Field of view 437x437 mm, Computed tomography, Slice 93/896, Lower abdomen
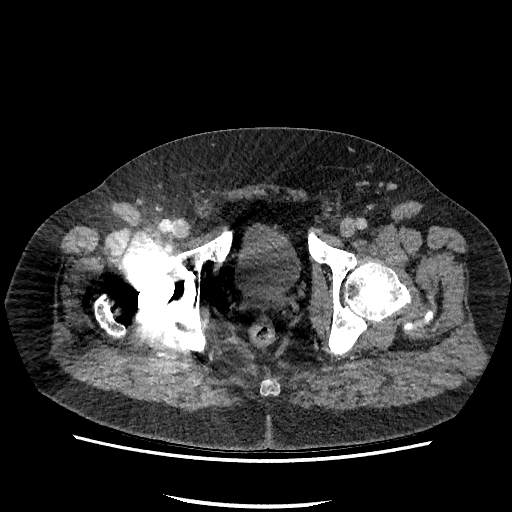

• urinary bladder: [238, 223, 300, 296]